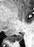
Hippocampus | Image size 34x47 | MRI
The posterior hippocampus is located at {"x1": 8, "y1": 33, "x2": 22, "y2": 41}.